MRI; Slice index 13
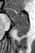
Anterior hippocampus = (left=6, top=7, right=28, bottom=23).
Posterior hippocampus = (left=15, top=24, right=28, bottom=37).